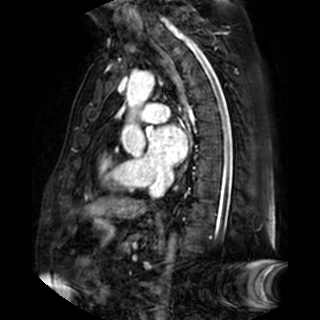 MRI slice, Heart
Left atrium at 150, 126, 186, 164.